Image width 432 mm, CT slice, Pelvis 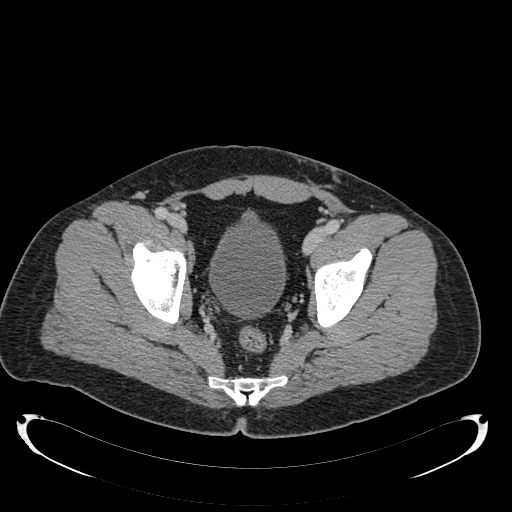

{
  "urinary_bladder": [
    "[x1=209, y1=218, x2=285, y2=319]"
  ]
}